FLAIR MR.
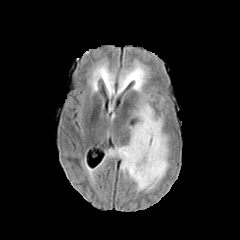
T1-weighted magnetic resonance.
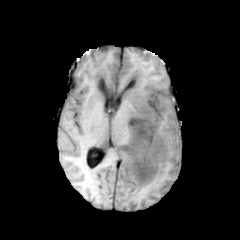
Post-contrast T1-weighted MR.
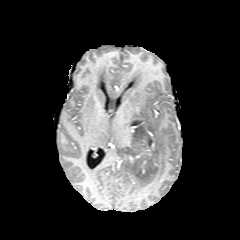
T2-weighted MRI.
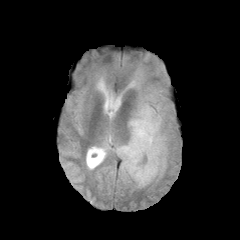
Image size 240x240; Head
non-enhancing_tumor_core:
  - [x1=147, y1=106, x2=153, y2=121]
  - [x1=118, y1=118, x2=158, y2=187]
edema:
  - [x1=107, y1=61, x2=169, y2=190]
  - [x1=124, y1=125, x2=133, y2=145]
  - [x1=97, y1=69, x2=107, y2=77]